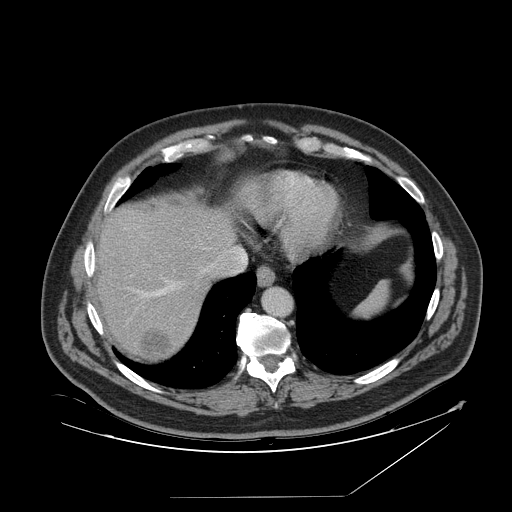

CT image

* spleen: (left=354, top=283, right=389, bottom=317)